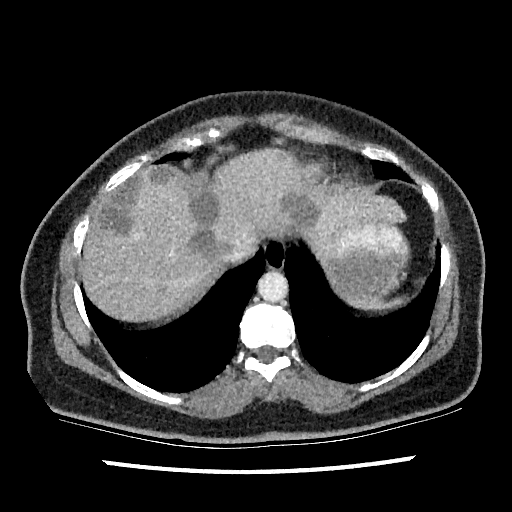 Liver. CT image.
focal liver lesion: {"x1": 180, "y1": 174, "x2": 229, "y2": 257}, {"x1": 97, "y1": 173, "x2": 141, "y2": 233}, {"x1": 281, "y1": 194, "x2": 321, "y2": 232}, {"x1": 150, "y1": 165, "x2": 174, "y2": 184} | liver: {"x1": 207, "y1": 149, "x2": 403, "y2": 248}, {"x1": 83, "y1": 165, "x2": 227, "y2": 321}, {"x1": 97, "y1": 175, "x2": 134, "y2": 215}